FLAIR MRI.
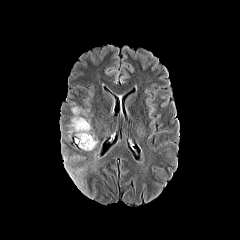
T1-weighted MRI.
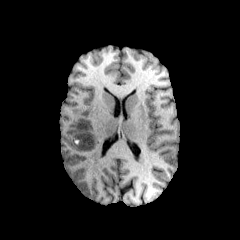
Post-contrast T1-weighted magnetic resonance.
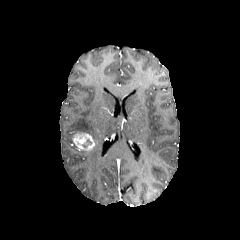
T2-weighted magnetic resonance.
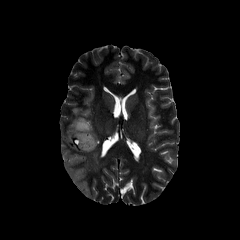
Head.
Segmented structures:
* edema: 62:153:85:183, 67:107:102:167
* enhancing tumor: 73:132:95:151